Abdomen | CT slice | Slice index 19 | 512x512 px

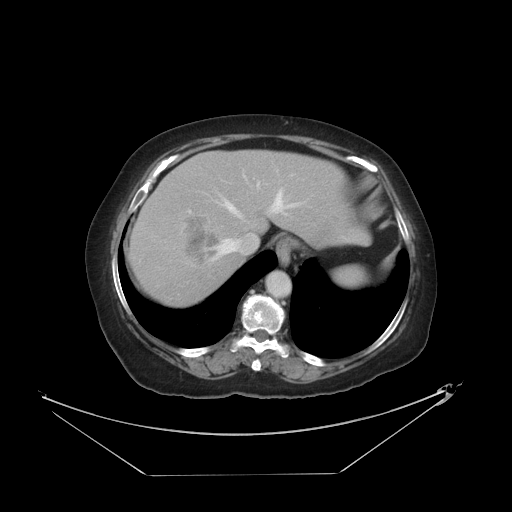
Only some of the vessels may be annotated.
hepatic_vessel:
  - (269, 190, 298, 213)
  - (212, 233, 257, 259)
  - (222, 198, 241, 217)
  - (256, 181, 259, 189)
liver_tumor:
  - (182, 215, 216, 260)